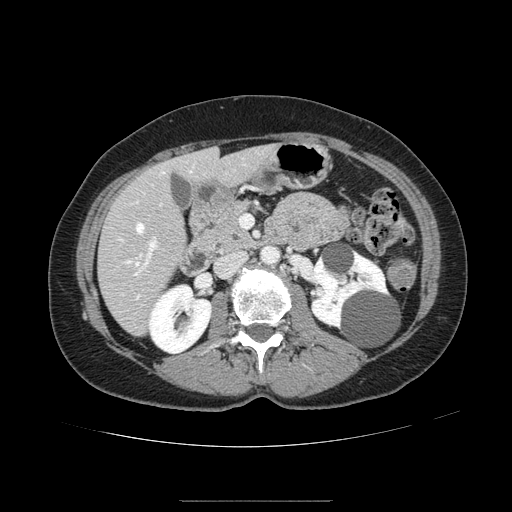 Computed tomography
Pancreas — (left=198, top=197, right=262, bottom=260).